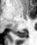
Hippocampus; MRI slice
Posterior hippocampus = [16, 30, 27, 37].